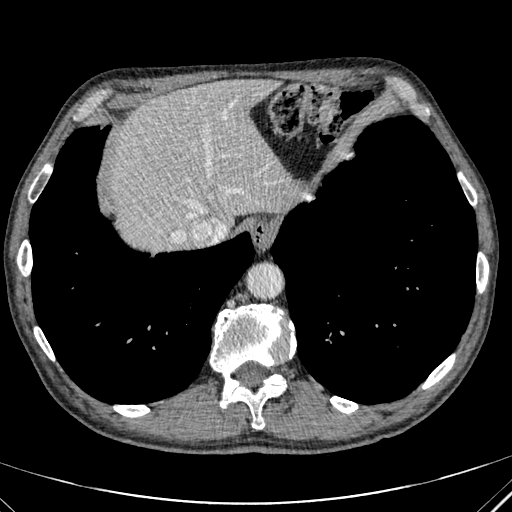
CT image
Liver: bounding box <box>110,79,292,249</box>.